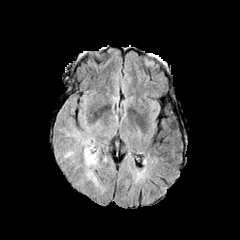
FLAIR MR.
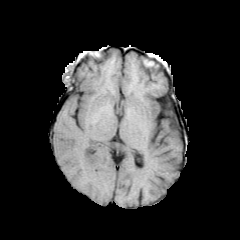
Same slice, T1-weighted magnetic resonance.
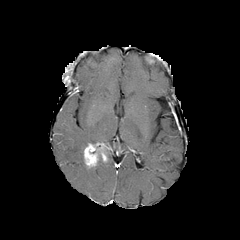
Post-contrast T1-weighted MR.
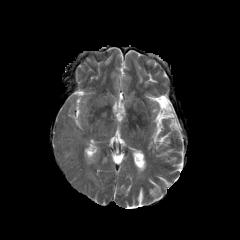
Same slice, T2-weighted MRI.
Brain
{
  "edema": [
    "x1=72, y1=121, x2=103, y2=190"
  ],
  "enhancing_tumor": [
    "x1=84, y1=144, x2=96, y2=166"
  ]
}